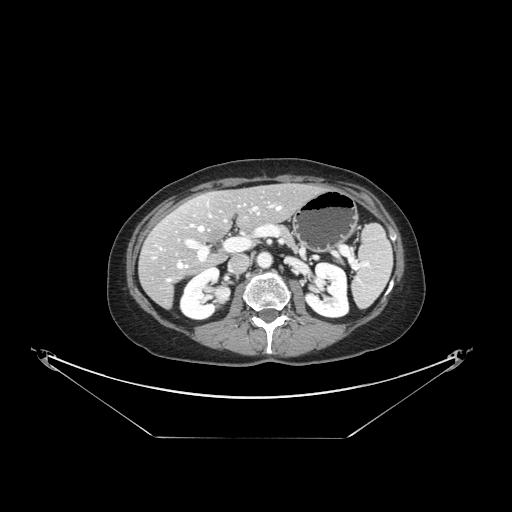

Computed tomography, Abdomen
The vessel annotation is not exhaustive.
Hepatic vessel — (277, 207, 280, 209), (254, 207, 256, 209), (199, 226, 202, 230), (199, 254, 204, 259).